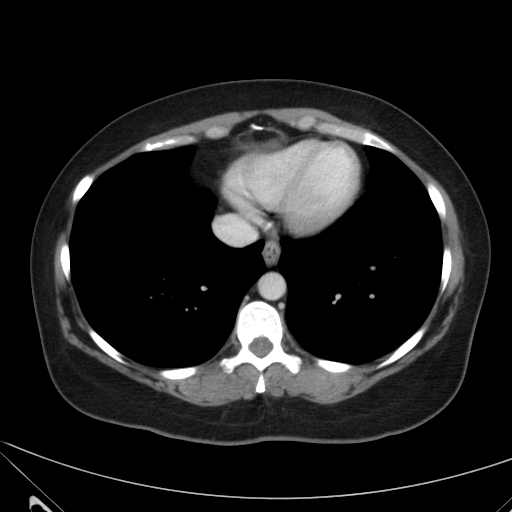
Computed tomography

The liver appears at rect(232, 163, 254, 185).